Slice 81/155; Head; Image size 240x240
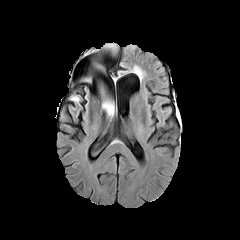
FLAIR MRI.
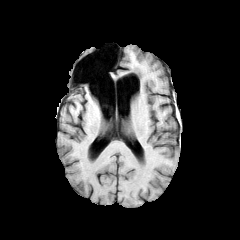
T1-weighted MRI.
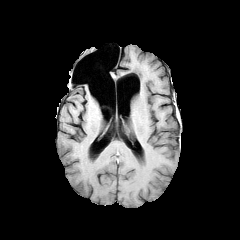
Same slice, post-contrast T1-weighted MR image.
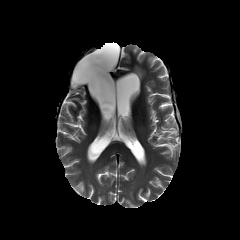
T2-weighted MR.
Non-enhancing tumor core: bounding box x1=102, y1=92, x2=111, y2=111.
Edema: bounding box x1=104, y1=99, x2=115, y2=119; x1=104, y1=44, x2=117, y2=49.